Liver; CT; 512x512 px; Slice 241 of 424
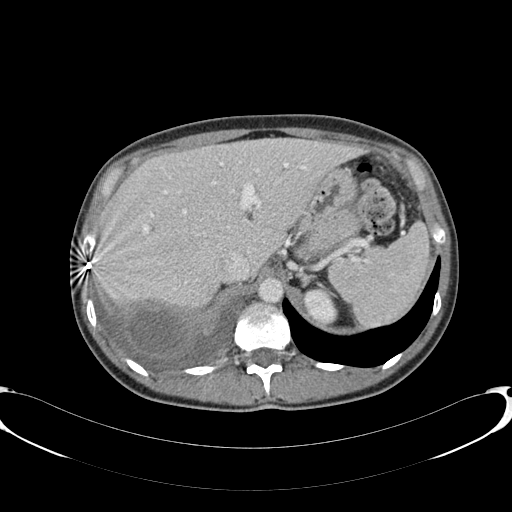 kidney: x1=304, y1=290, x2=334, y2=322 | liver: x1=93, y1=139, x2=367, y2=312